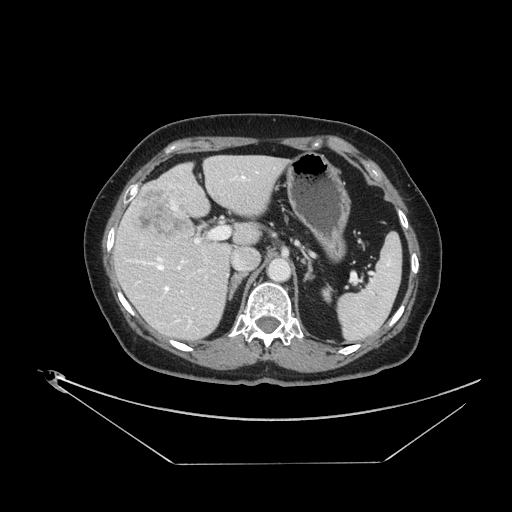

CT scan slice | Abdomen
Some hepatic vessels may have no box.
liver tumor: region(133, 185, 188, 237) | hepatic vessel: region(163, 286, 169, 292); region(195, 238, 199, 243); region(148, 257, 164, 269); region(139, 261, 145, 263); region(210, 226, 229, 238); region(242, 176, 243, 177); region(177, 263, 181, 269)